Prostate, Slice 3 of 20
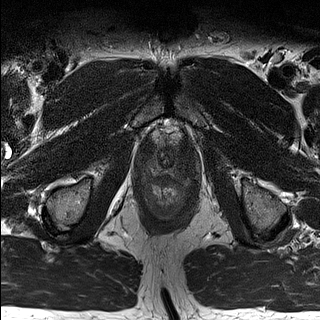
T2-weighted MR image.
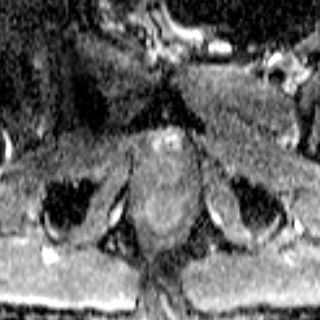
ADC magnetic resonance.
<segmentation>
  <prostate_transition_zone>x1=156 y1=151 x2=176 y2=167</prostate_transition_zone>
  <prostate_peripheral_zone>x1=152 y1=156 x2=176 y2=172</prostate_peripheral_zone>
</segmentation>